CT slice, Image size 512x512, Thorax, Field of view 360x360 mm

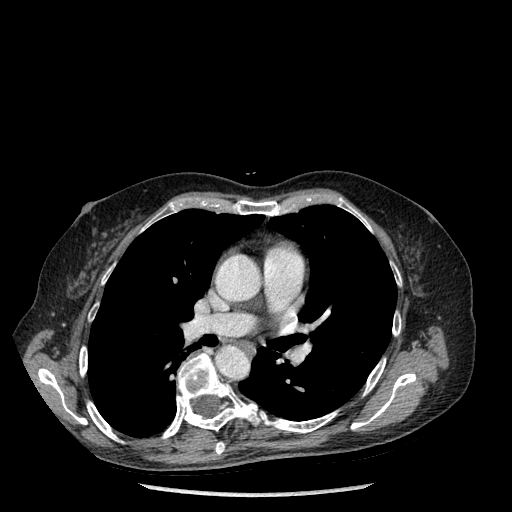
* lung: [239,205,396,420], [88,209,263,437]
* bone: [79,346,87,376], [38,368,87,424], [337,198,372,231], [351,372,416,430], [101,266,112,284], [88,303,98,320], [87,401,123,442], [232,199,282,215], [391,262,401,285], [215,442,224,454], [140,202,177,231], [161,353,337,439], [392,312,401,335], [363,358,385,395]